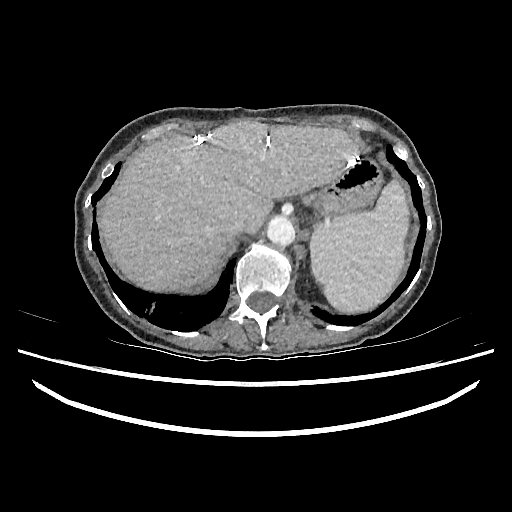
Abdomen, 512x512, CT image
The liver is bounded by box(103, 122, 358, 289).